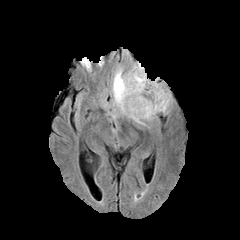
FLAIR MR image.
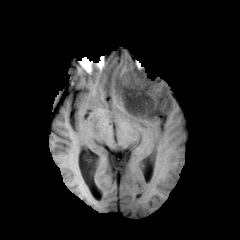
Same slice, T1-weighted MR image.
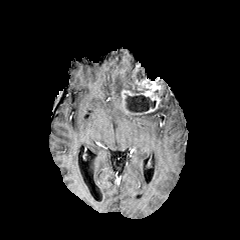
Same slice, post-contrast T1-weighted MR image.
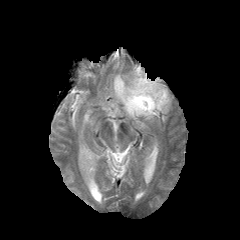
T2-weighted MR image.
Image size 240x240. Head.
Segmented structures:
- edema: x1=108, y1=62, x2=135, y2=110; x1=127, y1=85, x2=171, y2=126
- enhancing tumor: x1=121, y1=65, x2=164, y2=114
- non-enhancing tumor core: x1=160, y1=90, x2=165, y2=104; x1=136, y1=66, x2=146, y2=81; x1=126, y1=95, x2=156, y2=112